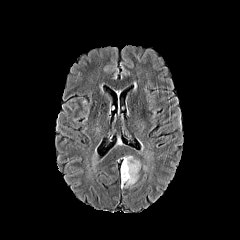
FLAIR MRI.
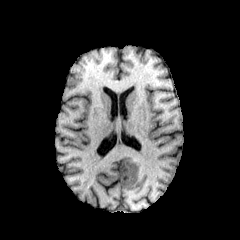
Same slice, T1-weighted MRI.
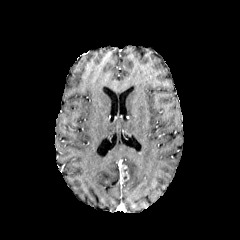
Post-contrast T1-weighted MR image.
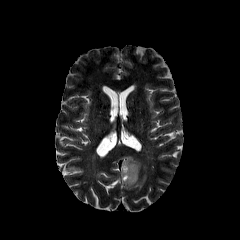
T2-weighted magnetic resonance.
Head
Enhancing tumor: bounding box [120,164,128,184].
Edema: bounding box [120,156,140,187].